CT, Slice 32/121 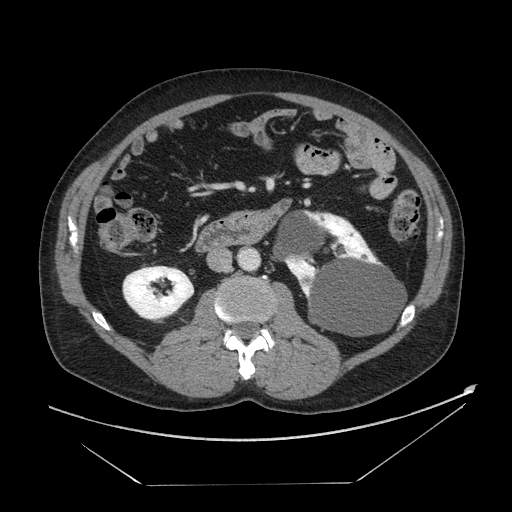
pancreas: bbox=[229, 212, 245, 218]